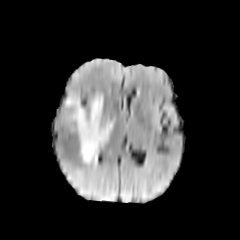
FLAIR magnetic resonance.
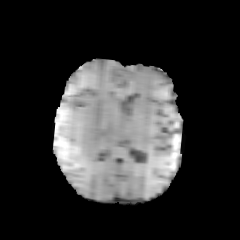
Same slice, T1-weighted MR image.
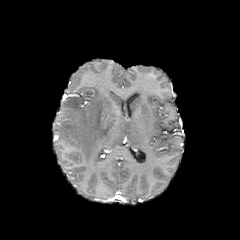
Post-contrast T1-weighted magnetic resonance.
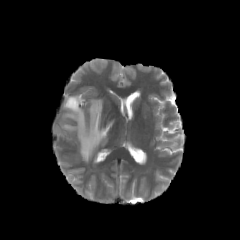
T2-weighted MR image of the same slice.
Brain
Findings:
• edema: box=[66, 94, 112, 164]